Brain
FLAIR MRI.
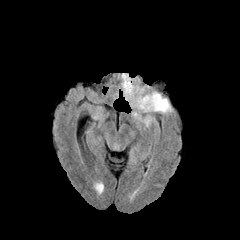
T1-weighted magnetic resonance.
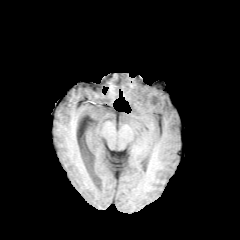
Post-contrast T1-weighted MR image.
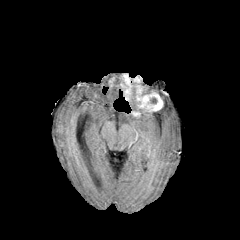
T2-weighted magnetic resonance.
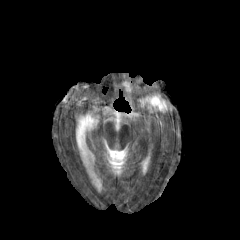
{"edema": ["129 85 171 113", "144 115 152 126"], "enhancing_tumor": ["133 76 142 82", "119 73 132 101", "136 85 162 111"]}